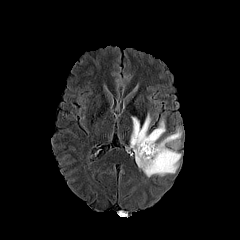
FLAIR MR image.
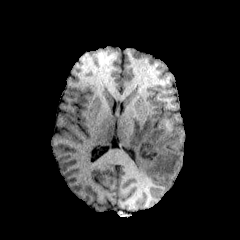
T1-weighted magnetic resonance.
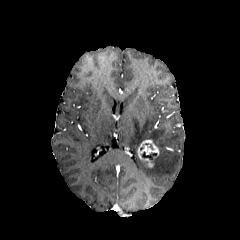
Post-contrast T1-weighted MRI.
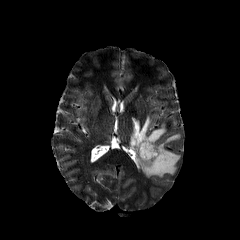
Same slice, T2-weighted MR image.
Head
The non-enhancing tumor core is located at (142, 151, 157, 164). 2 edema regions appear at (130, 115, 180, 177), (165, 132, 181, 141). The enhancing tumor is bounded by (137, 140, 159, 167).